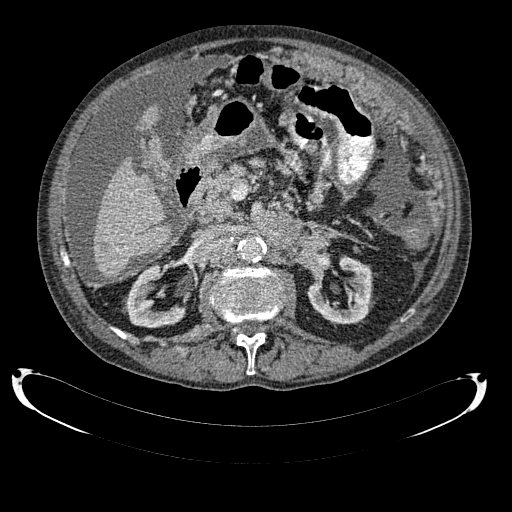 512x512 px; Computed tomography
kidney: 126:265:184:327, 308:253:371:323 | liver: 138:107:159:130, 94:157:170:277, 150:138:160:150